Computed tomography. Liver. Slice 260 of 432.
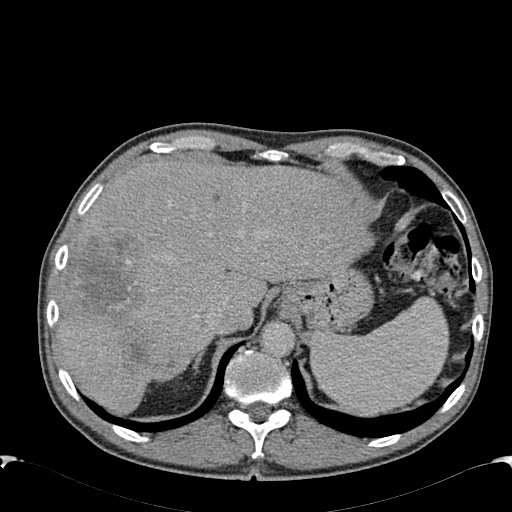 Focal liver lesion: [69, 232, 144, 326], [117, 328, 151, 368].
Liver: [57, 161, 373, 411].